Slice 56/155
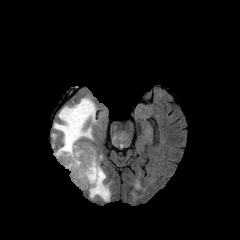
FLAIR MR.
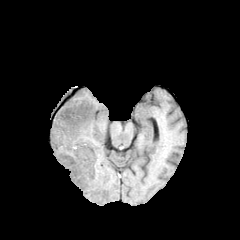
T1-weighted magnetic resonance of the same slice.
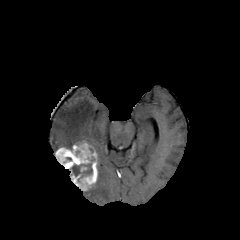
Post-contrast T1-weighted MRI.
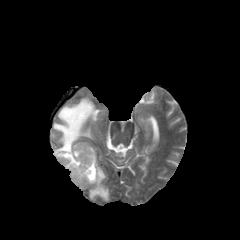
T2-weighted MR.
non-enhancing_tumor_core:
  - bbox(83, 164, 92, 174)
  - bbox(72, 165, 80, 176)
enhancing_tumor:
  - bbox(55, 142, 98, 190)
edema:
  - bbox(51, 96, 97, 148)
  - bbox(88, 162, 110, 201)